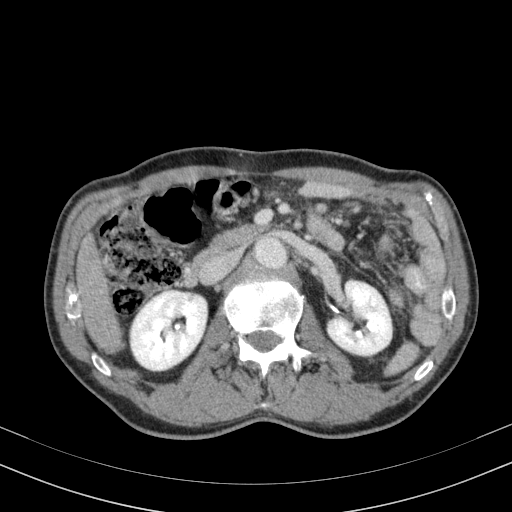 Liver. CT. liver: 76,233,123,356 | kidney: 131,291,206,369; 328,281,391,354